Abdomen | Computed tomography

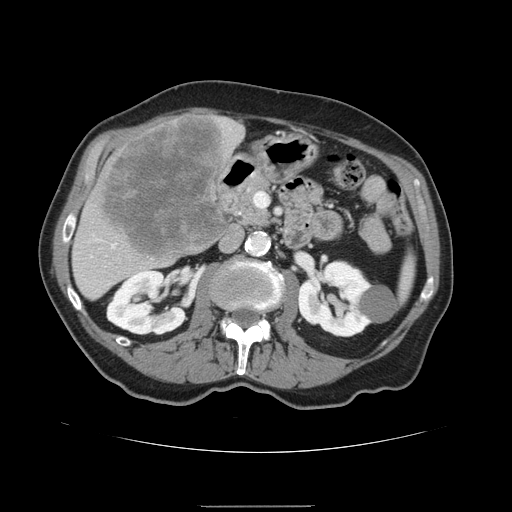 The spleen is located at (left=398, top=252, right=415, bottom=303).